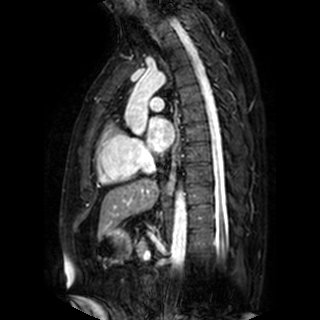

MRI slice, Cardiac
Left atrium: bounding box {"x1": 147, "y1": 117, "x2": 173, "y2": 151}.